Brain, 240x240 px
FLAIR MRI.
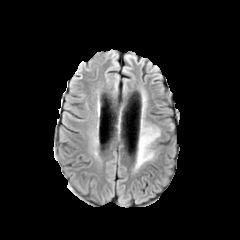
T1-weighted MRI.
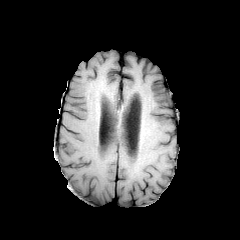
Post-contrast T1-weighted MRI.
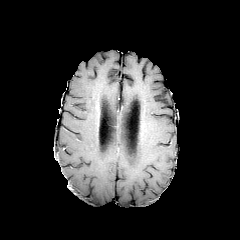
T2-weighted MR image.
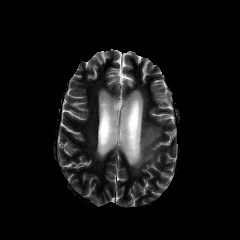
The edema lies within rect(136, 122, 159, 165).